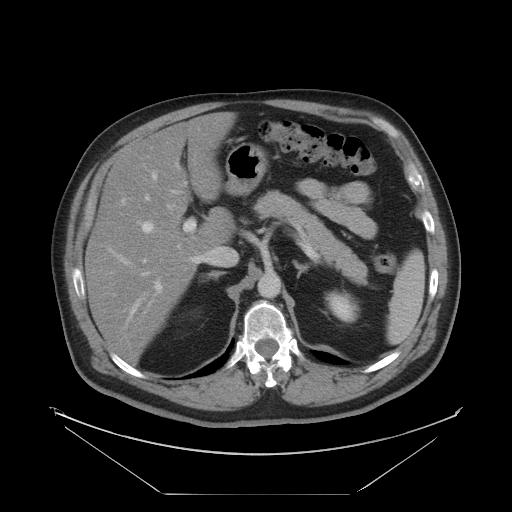

CT scan slice
{"pancreas": ["<bbox>253, 190, 370, 283</bbox>"]}